MR

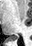
The posterior hippocampus appears at box=[10, 35, 18, 40].